Medial temporal lobe, Slice 21/35, Magnetic resonance

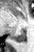

- posterior hippocampus: [x1=11, y1=29, x2=25, y2=41]